Field of view 360 mm wide, 0.80 mm slice spacing. Computed tomography. Chest.
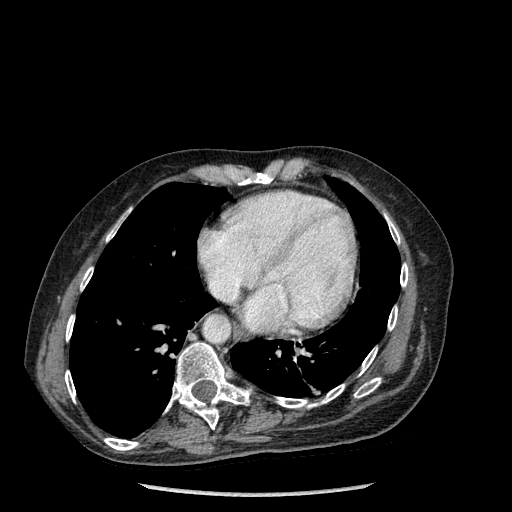 Lung = (70, 182, 230, 438), (230, 179, 400, 398).
Bone = (80, 267, 93, 290), (65, 370, 75, 402), (358, 347, 377, 375), (104, 438, 138, 450), (400, 263, 408, 287), (66, 315, 74, 341), (276, 384, 344, 408), (106, 208, 131, 241), (237, 171, 273, 185), (165, 342, 251, 429), (388, 305, 397, 330), (384, 214, 400, 244), (354, 377, 381, 397).